512x512 px | CT image | Chest
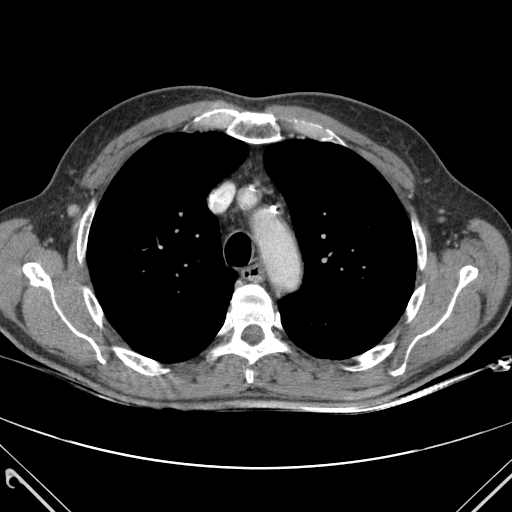 Bone at bbox(77, 204, 93, 261); bbox(114, 347, 168, 375); bbox(84, 288, 102, 325); bbox(214, 285, 287, 364); bbox(407, 285, 424, 320); bbox(351, 343, 393, 370); bbox(246, 370, 252, 382); bbox(322, 131, 333, 140); bbox(23, 263, 104, 363); bbox(408, 266, 477, 351); bbox(413, 223, 426, 268); bbox(195, 109, 280, 143); bbox(391, 364, 405, 375).
Lung at bbox(264, 140, 415, 359); bbox(87, 132, 247, 362).